Abdomen, CT image, Slice 11 of 55

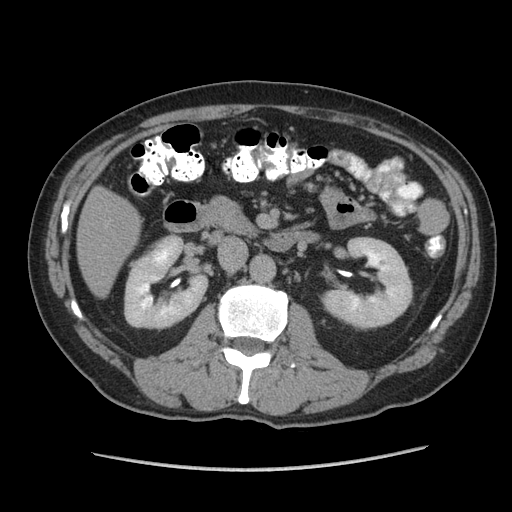

{"pancreas": ["(left=204, top=197, right=251, bottom=233)"]}